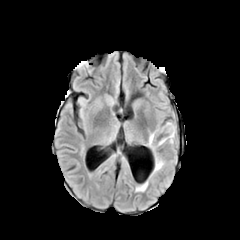
FLAIR MRI.
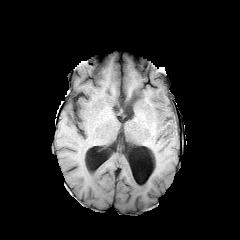
T1-weighted MRI of the same slice.
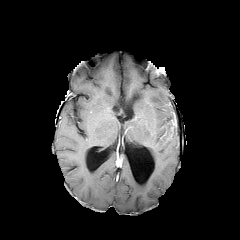
Post-contrast T1-weighted MR.
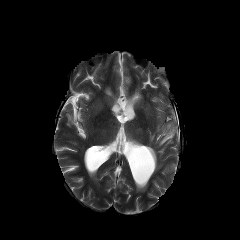
T2-weighted MRI.
240x240 px
3 edema regions appear at l=146, t=133, r=163, b=174; l=135, t=180, r=148, b=191; l=158, t=122, r=176, b=145. The non-enhancing tumor core appears at l=164, t=126, r=175, b=139.